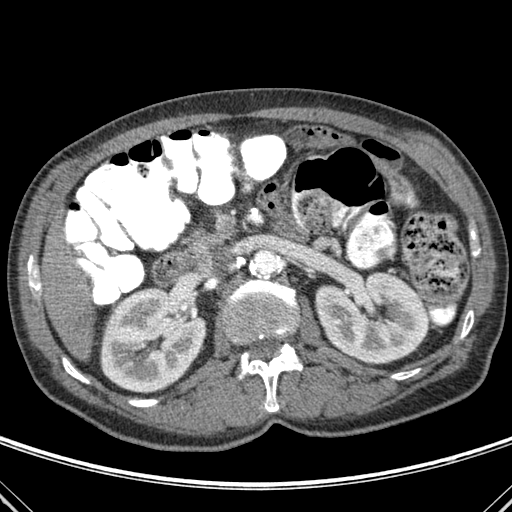

Computed tomography
Liver: (43, 223, 95, 360).
Bone: (391, 368, 420, 379), (28, 257, 40, 290), (248, 208, 262, 222), (129, 399, 157, 407), (62, 358, 89, 383), (239, 344, 302, 411), (225, 275, 297, 344), (460, 310, 473, 338).
Kidney: (102, 289, 204, 391), (316, 272, 427, 362).